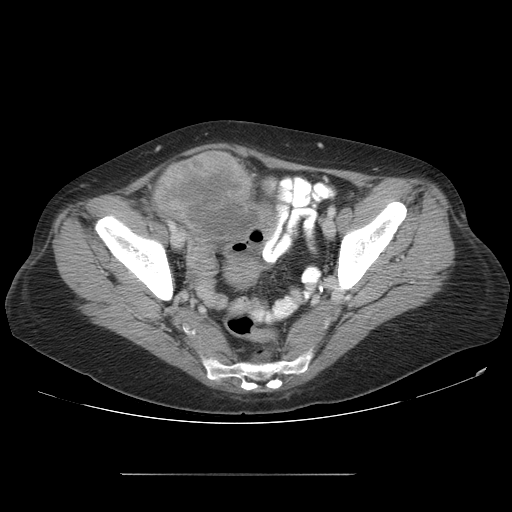 Computed tomography
Findings:
- colon tumor: 155 151 260 239